FLAIR MRI.
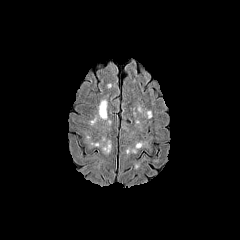
T1-weighted MR.
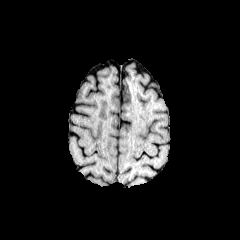
Post-contrast T1-weighted MR image.
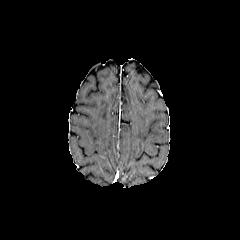
T2-weighted magnetic resonance.
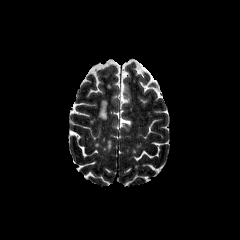
240x240 px | Brain
edema: (99,102,106,120)